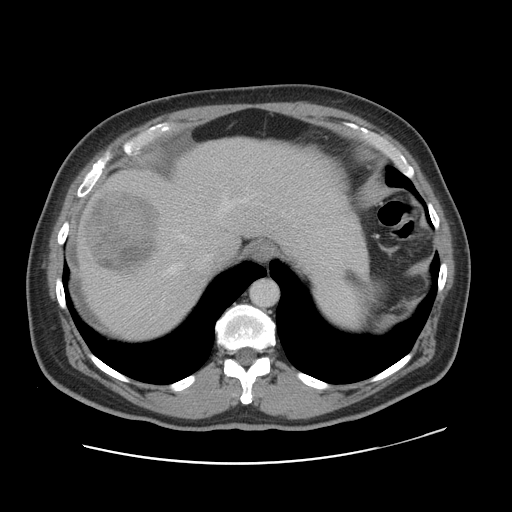
Computed tomography, 512x512

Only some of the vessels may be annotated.
9 hepatic vessel regions are bounded by l=184, t=238, r=190, b=241; l=152, t=268, r=153, b=269; l=218, t=194, r=236, b=216; l=200, t=258, r=213, b=269; l=178, t=234, r=183, b=237; l=162, t=273, r=165, b=275; l=167, t=263, r=183, b=273; l=282, t=210, r=284, b=213; l=238, t=198, r=247, b=202. The liver tumor is located at l=84, t=190, r=161, b=281.